CT
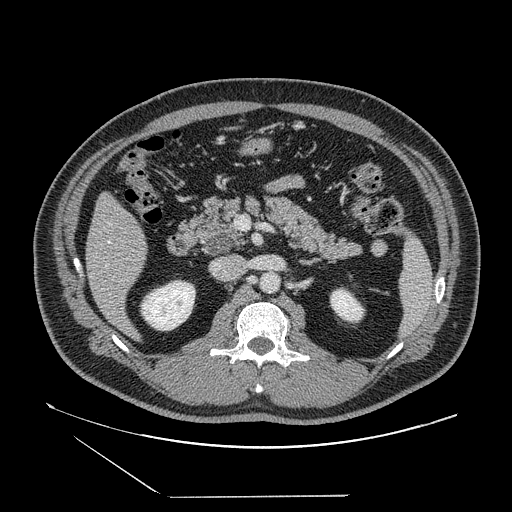
The pancreas is located at [x1=190, y1=195, x2=363, y2=262]. The pancreatic tumor appears at [x1=206, y1=235, x2=235, y2=254].